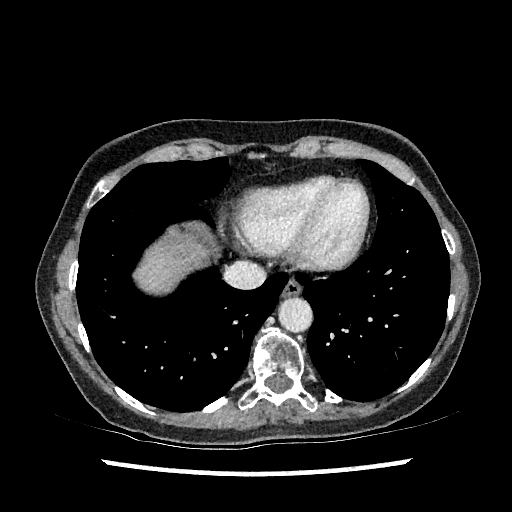
Computed tomography, Abdomen

Liver: rect(138, 239, 206, 291).